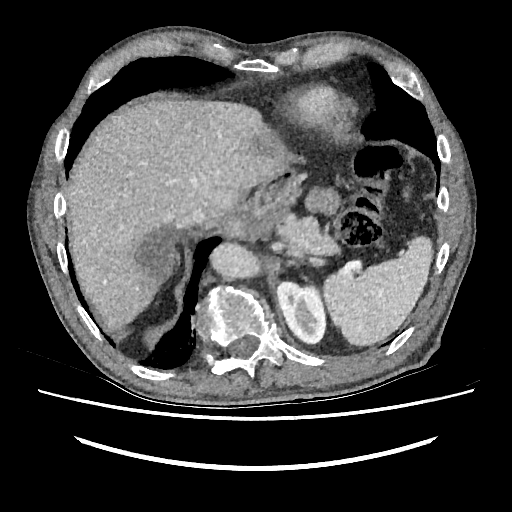

CT image
liver: box=[68, 100, 292, 330] | kidney: box=[277, 282, 325, 343] | liver lesion: box=[123, 222, 176, 289]; box=[249, 128, 280, 157]